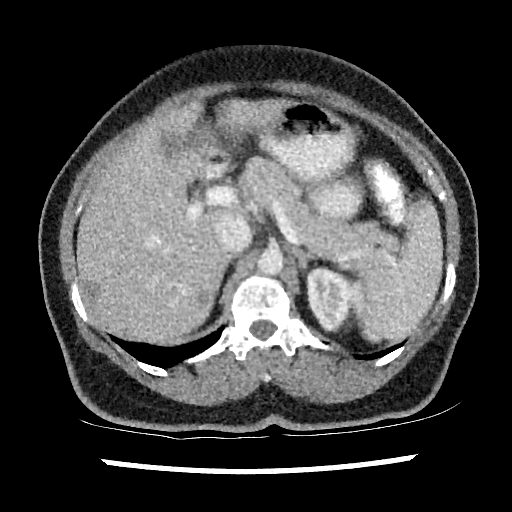

CT | Liver
Kidney: bounding box [308,269,362,329].
Liver lesion: bounding box [199,293,209,303], [192,129,212,145], [85,282,100,299].
Liver: bounding box [224,101,289,135], [77,104,230,341].